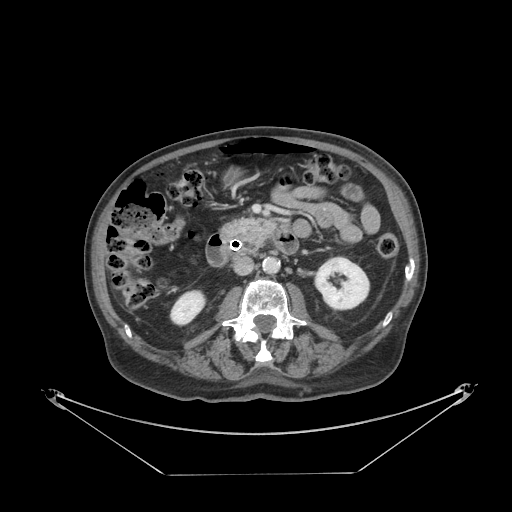

512x512 px. CT slice.
pancreas:
  - <box>223,219,272,246</box>